Image width 382 mm. Computed tomography.
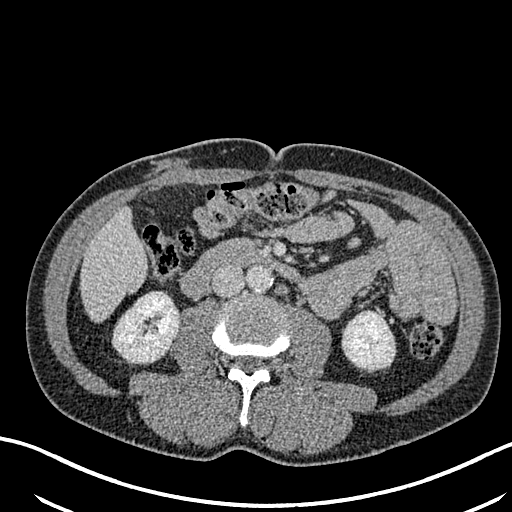

kidney: (x1=113, y1=292, x2=178, y2=362), (x1=343, y1=312, x2=394, y2=368) | liver: (x1=80, y1=208, x2=145, y2=321)